CT slice. Field of view 700x700 mm. Slice 503 of 707.
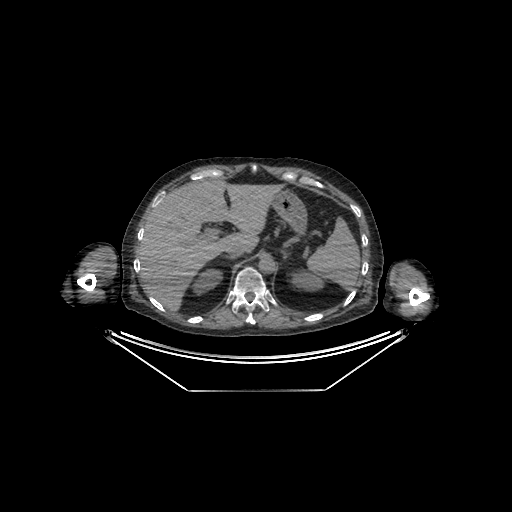 The liver appears at [136, 176, 284, 311]. 2 kidney regions appear at [290, 268, 324, 290], [191, 269, 222, 294].